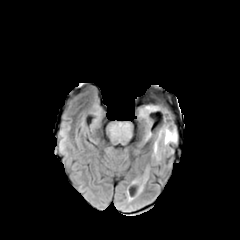
FLAIR MR image.
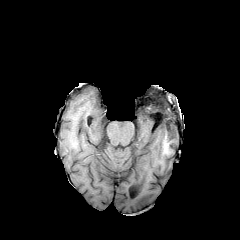
Same slice, T1-weighted MRI.
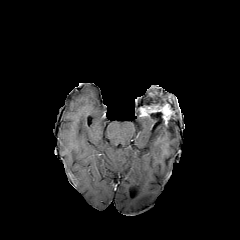
Post-contrast T1-weighted MR.
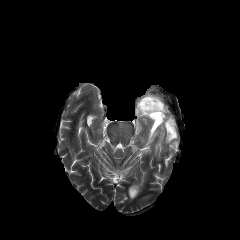
Same slice, T2-weighted MR.
<segmentation>
  <non-enhancing_tumor_core><bbox>149, 111, 171, 131</bbox></non-enhancing_tumor_core>
  <enhancing_tumor><bbox>138, 103, 171, 125</bbox></enhancing_tumor>
  <edema><bbox>144, 123, 152, 142</bbox>, <bbox>152, 120, 177, 160</bbox></edema>
</segmentation>